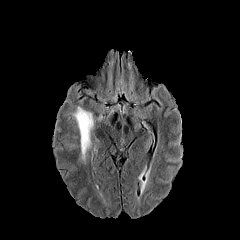
FLAIR MR image.
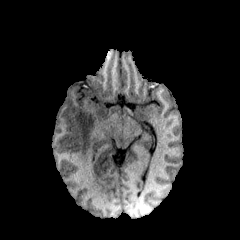
T1-weighted MRI of the same slice.
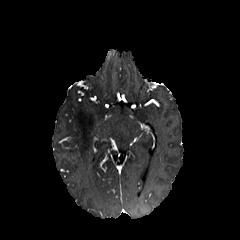
Post-contrast T1-weighted MR image.
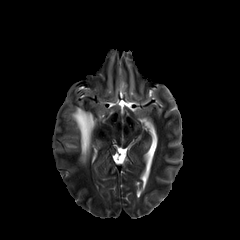
T2-weighted MRI of the same slice.
240x240 px | Brain
• edema: {"x1": 71, "y1": 106, "x2": 93, "y2": 165}